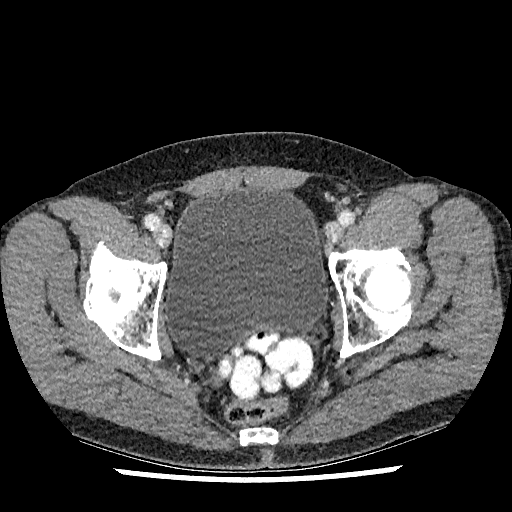

CT image; 512x512

urinary_bladder:
  - <box>165,188,328,356</box>